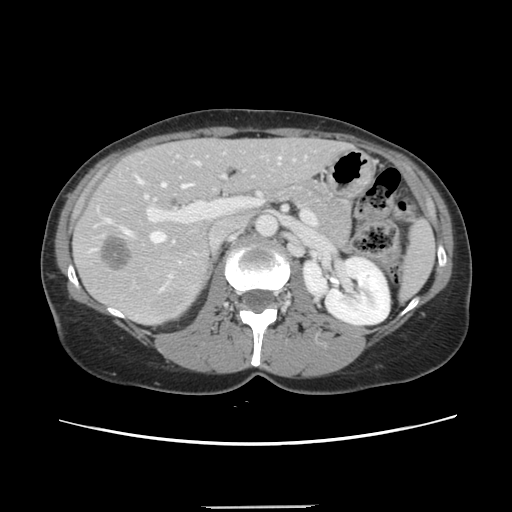 CT. Abdomen. 512x512 px.

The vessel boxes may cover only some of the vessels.
hepatic vessel: [278, 156, 280, 163], [104, 218, 110, 222], [161, 183, 164, 186], [182, 183, 191, 187], [195, 161, 199, 164], [123, 229, 130, 235], [150, 231, 163, 242], [147, 207, 154, 221], [222, 175, 224, 176], [144, 195, 147, 197], [135, 175, 142, 182] | liver tumor: [100, 236, 131, 270]